512x512. CT image.
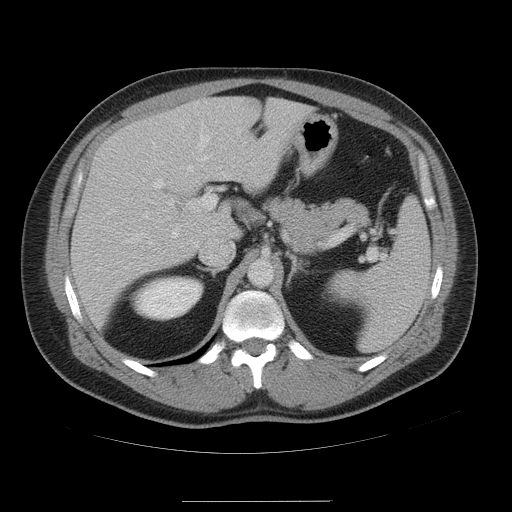

Spleen at [330,199,429,350].